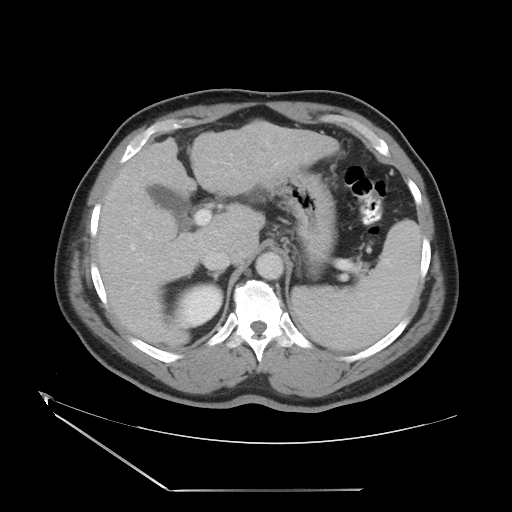 CT image | Abdomen
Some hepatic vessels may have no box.
Hepatic vessel: bounding box [x1=130, y1=245, x2=134, y2=249], [x1=213, y1=231, x2=218, y2=234], [x1=207, y1=252, x2=228, y2=267], [x1=135, y1=220, x2=138, y2=223], [x1=196, y1=211, x2=210, y2=224], [x1=139, y1=259, x2=141, y2=261], [x1=148, y1=236, x2=150, y2=237].
Liver tumor: bounding box [x1=244, y1=123, x2=280, y2=152].